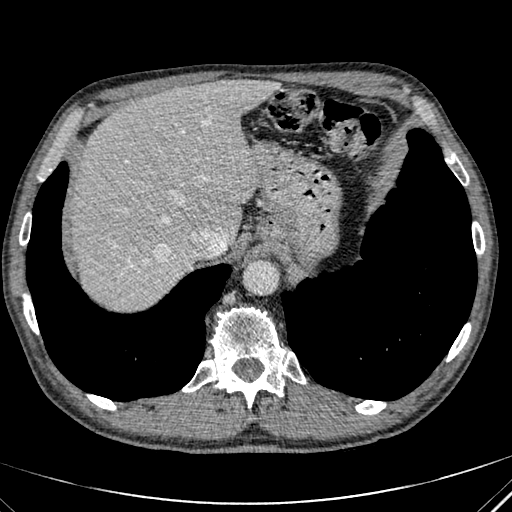 512x512; CT
The liver lies within bbox(73, 80, 278, 309).